Computed tomography. Slice 148 of 671. Image size 512x512.

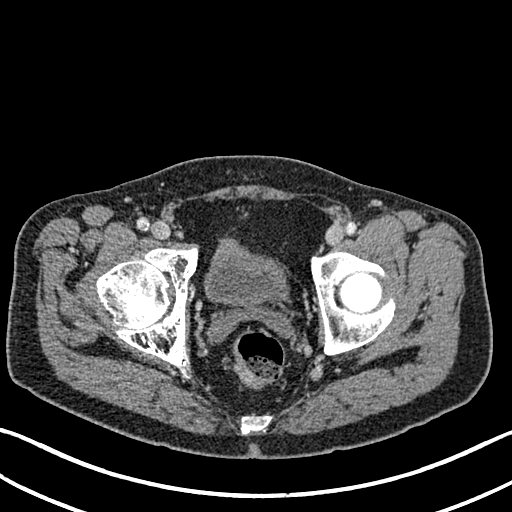
urinary bladder: region(204, 239, 286, 306)